240x240. Slice 76/155.
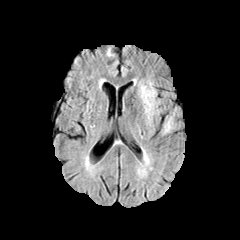
FLAIR magnetic resonance.
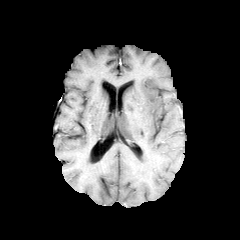
T1-weighted MRI of the same slice.
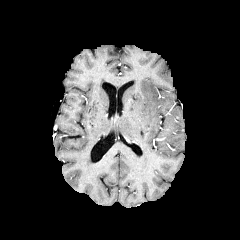
Post-contrast T1-weighted magnetic resonance.
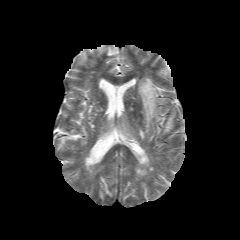
T2-weighted MR image of the same slice.
Edema: bounding box [164, 116, 172, 132], [139, 80, 156, 123].